FLAIR MR.
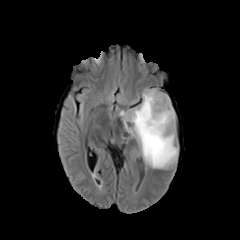
T1-weighted MR image.
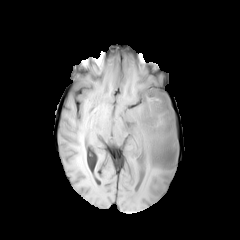
Post-contrast T1-weighted MR.
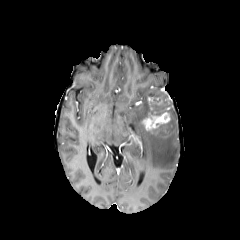
T2-weighted MR image.
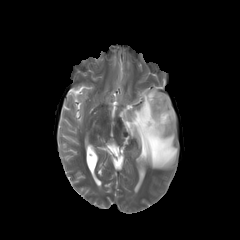
Head
Edema = x1=116 y1=87 x2=178 y2=171.
Enhancing tumor = x1=142 y1=112 x2=170 y2=130.
Non-enhancing tumor core = x1=140 y1=88 x2=174 y2=132.